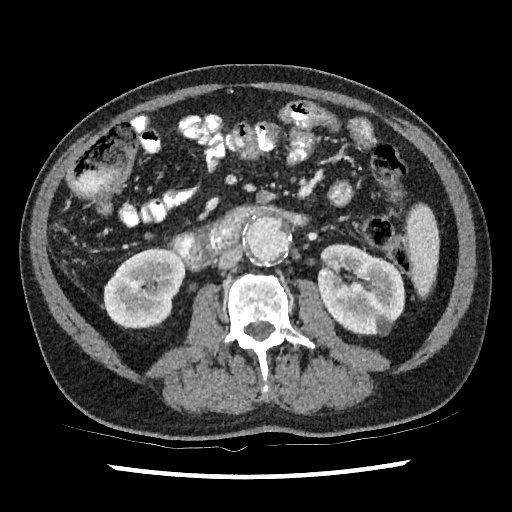

CT scan slice | Abdomen
2 kidney regions appear at <box>318,245,403,333</box>, <box>104,249,184,327</box>.